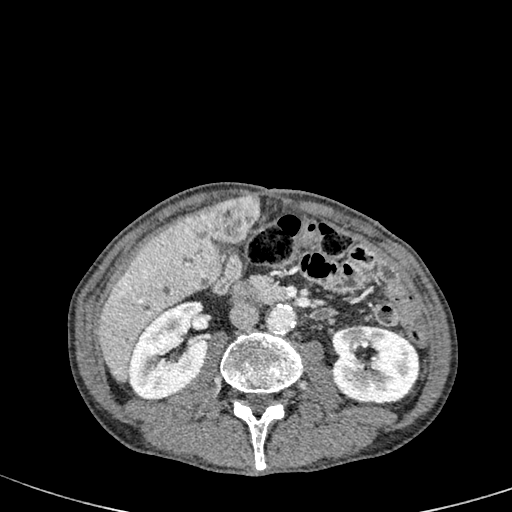 512x512 px; Abdomen; CT image
Focal liver lesion: bounding box [x1=196, y1=195, x2=259, y2=242].
Liver: bounding box [x1=98, y1=208, x2=222, y2=382].
Kidney: bounding box [x1=128, y1=302, x2=208, y2=398], [x1=333, y1=327, x2=418, y2=402].